CT

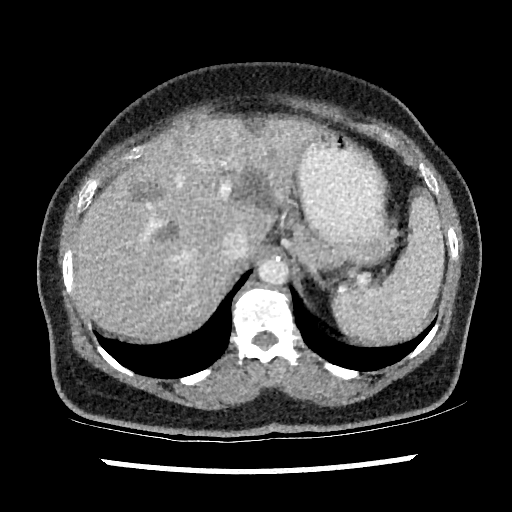
Liver at left=72, top=116, right=317, bottom=338.
Liver lesion at left=127, top=183, right=160, bottom=200; left=239, top=117, right=264, bottom=131; left=155, top=224, right=177, bottom=242; left=231, top=169, right=274, bottom=211.